FLAIR MR image.
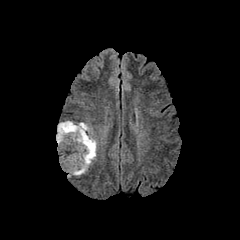
T1-weighted magnetic resonance.
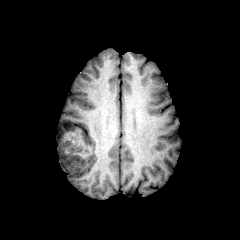
Post-contrast T1-weighted MR image.
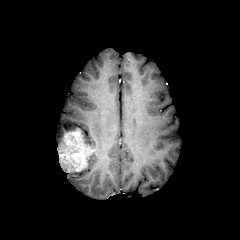
T2-weighted MR.
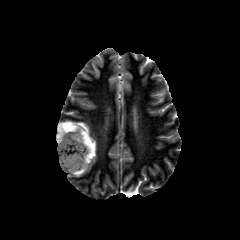
Non-enhancing tumor core = {"x1": 58, "y1": 142, "x2": 67, "y2": 153}, {"x1": 58, "y1": 122, "x2": 76, "y2": 140}, {"x1": 76, "y1": 127, "x2": 95, "y2": 157}.
Enhancing tumor = {"x1": 60, "y1": 130, "x2": 93, "y2": 171}.
Edema = {"x1": 70, "y1": 154, "x2": 97, "y2": 176}, {"x1": 64, "y1": 120, "x2": 98, "y2": 152}.